Image size 240x240. Field of view 240 mm wide, 1.00 mm slice spacing. Head.
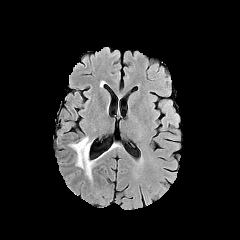
FLAIR magnetic resonance.
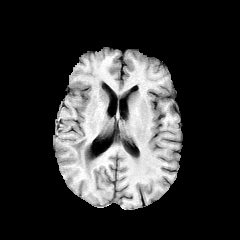
T1-weighted MR of the same slice.
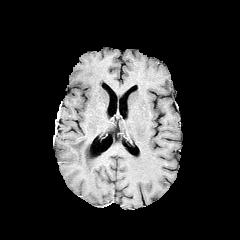
Post-contrast T1-weighted MRI of the same slice.
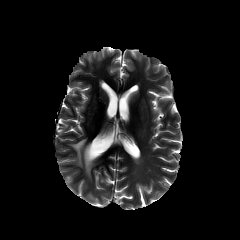
T2-weighted MRI.
The edema appears at 69 136 97 179.